Slice 654/908; CT image
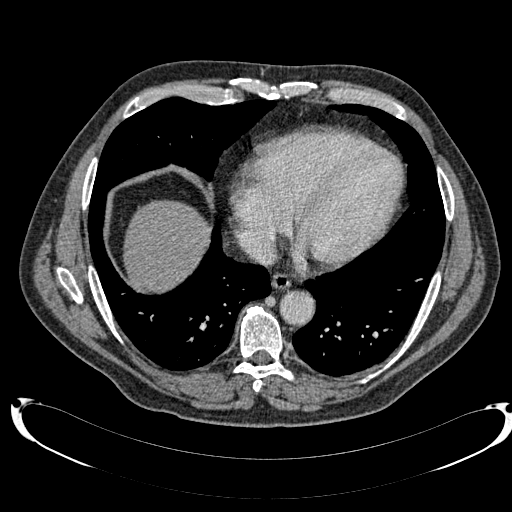

Liver: bounding box [124,201,206,290].